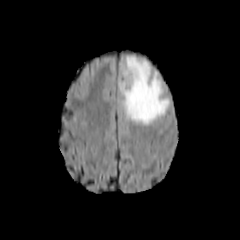
FLAIR MRI.
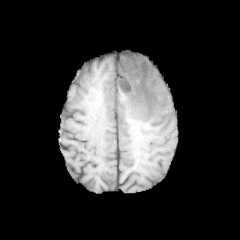
Same slice, T1-weighted magnetic resonance.
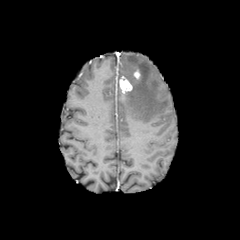
Same slice, post-contrast T1-weighted MRI.
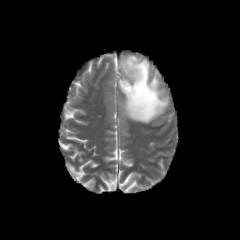
T2-weighted MR.
Head. 240x240.
<segmentation>
  <non-enhancing_tumor_core>123 63 137 76</non-enhancing_tumor_core>
  <edema>122 56 170 124</edema>
  <enhancing_tumor>134 69 140 79, 119 76 132 93</enhancing_tumor>
</segmentation>